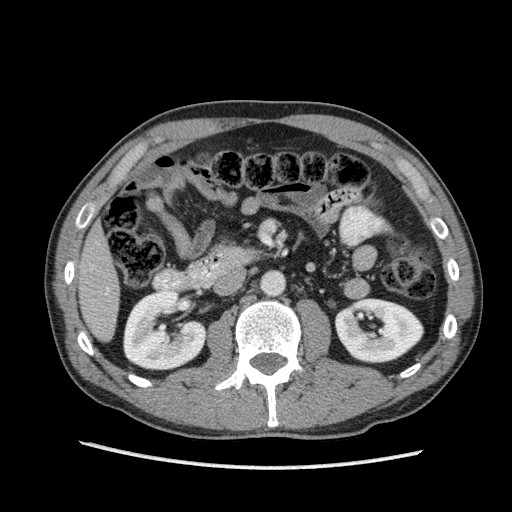
Liver | CT scan slice | 512x512
<segmentation>
  <kidney>336, 299, 421, 361; 124, 290, 204, 368</kidney>
  <liver>72, 221, 119, 341</liver>
</segmentation>